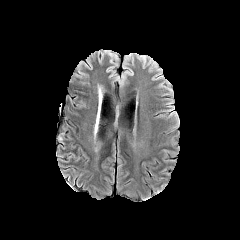
FLAIR MR.
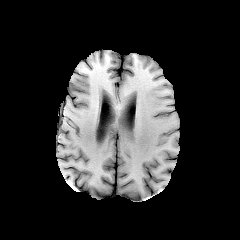
T1-weighted magnetic resonance.
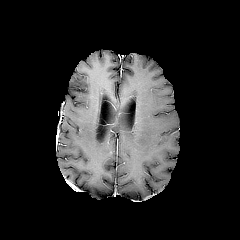
Same slice, post-contrast T1-weighted magnetic resonance.
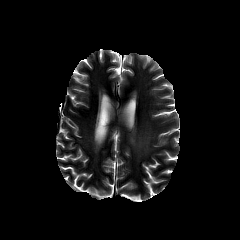
Same slice, T2-weighted MRI.
Brain; 240x240
edema: rect(94, 113, 99, 133)